CT image | Slice 481/537 | Liver

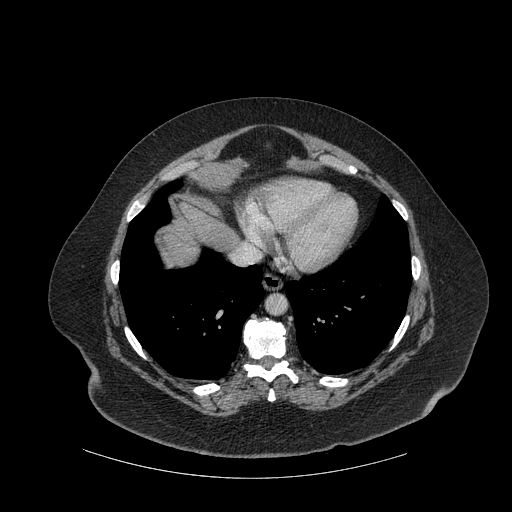
Bone: <box>393,201,407,219</box>, <box>127,201,143,220</box>, <box>194,383,219,395</box>, <box>244,320,285,358</box>, <box>125,327,145,358</box>, <box>110,261,119,283</box>, <box>390,316,409,349</box>, <box>320,377,347,386</box>, <box>268,389,275,400</box>, <box>412,256,420,279</box>, <box>244,361,297,382</box>.
Lung: <box>285,195,411,374</box>, <box>119,180,263,379</box>.
Liver: <box>164,203,238,266</box>.